512x512 px. Liver. CT slice. 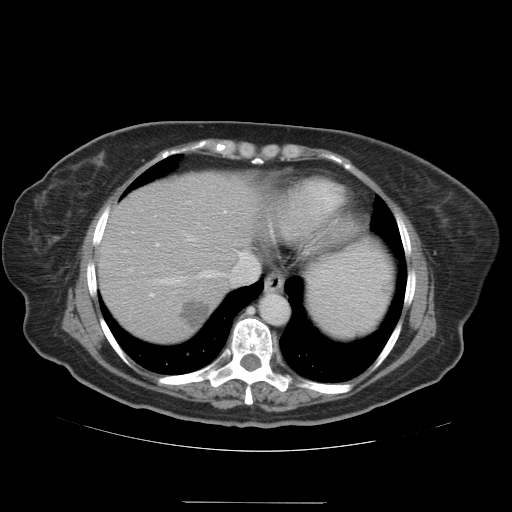
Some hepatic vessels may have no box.
* hepatic vessel: (201, 270, 209, 277), (160, 278, 178, 283), (156, 243, 158, 246), (130, 268, 132, 270), (239, 252, 242, 255), (242, 239, 243, 243)